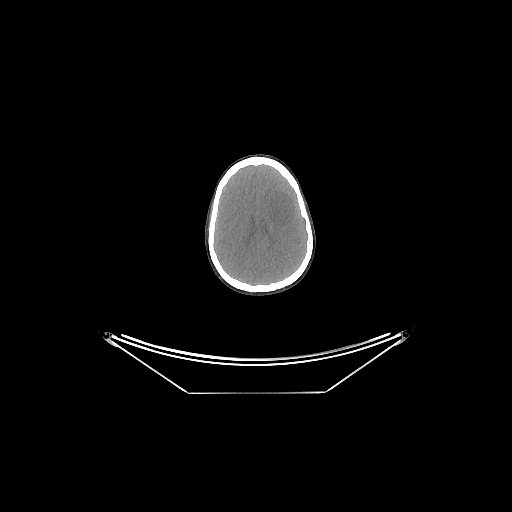 Brain; CT scan slice
{
  "brain": [
    "l=213, t=164, r=307, b=285"
  ]
}